Slice index 57; CT slice
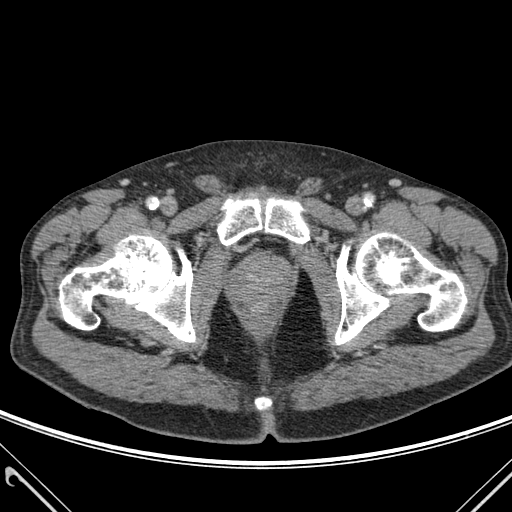
- bone: x1=335, y1=233, x2=466, y2=344; x1=59, y1=235, x2=195, y2=342; x1=255, y1=398, x2=271, y2=408; x1=217, y1=198, x2=309, y2=245